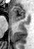

34x49 px, MRI slice
The anterior hippocampus lies within 11,5,26,21.